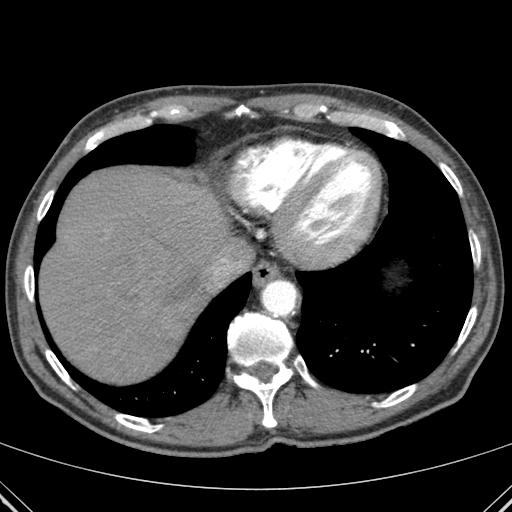 Liver. 512x512. Computed tomography. {
  "lung": [
    "rect(36, 124, 195, 276)",
    "rect(296, 127, 472, 393)",
    "rect(37, 272, 251, 416)"
  ],
  "liver": [
    "rect(39, 166, 238, 384)"
  ],
  "bone": [
    "rect(37, 190, 53, 220)",
    "rect(294, 356, 317, 387)",
    "rect(235, 105, 249, 115)",
    "rect(228, 313, 292, 427)",
    "rect(45, 349, 71, 385)",
    "rect(24, 266, 34, 301)",
    "rect(115, 414, 161, 432)",
    "rect(374, 385, 416, 407)",
    "rect(440, 163, 462, 194)",
    "rect(470, 234, 480, 264)",
    "rect(457, 307, 476, 346)",
    "rect(380, 120, 402, 137)",
    "rect(85, 130, 103, 150)"
  ]
}